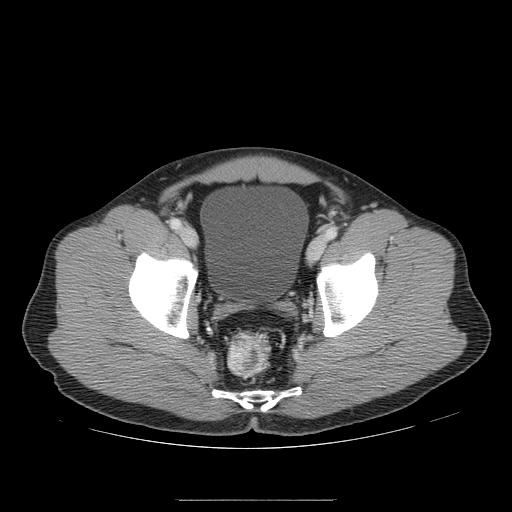

Computed tomography

Colon tumor at 228,338,250,371.